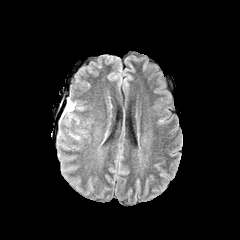
FLAIR MR.
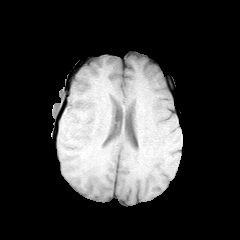
T1-weighted MR image.
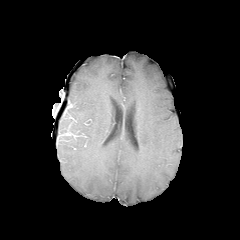
Post-contrast T1-weighted MR.
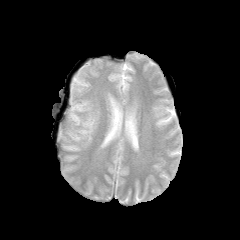
Same slice, T2-weighted MR image.
The edema lies within rect(64, 98, 84, 140).